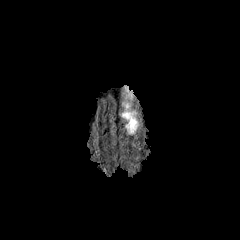
FLAIR MR.
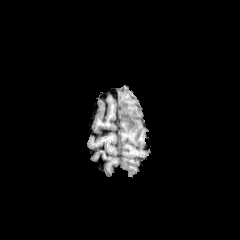
T1-weighted MRI of the same slice.
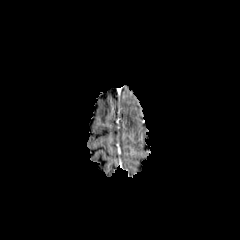
Post-contrast T1-weighted MR of the same slice.
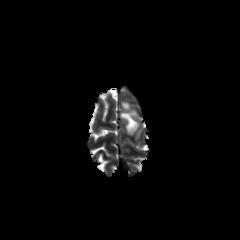
T2-weighted magnetic resonance.
240x240.
{"edema": ["box=[120, 85, 138, 135]"]}